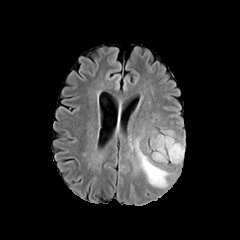
FLAIR MR image.
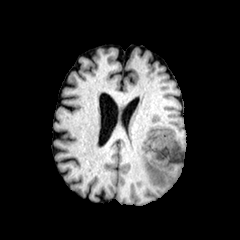
T1-weighted MR image.
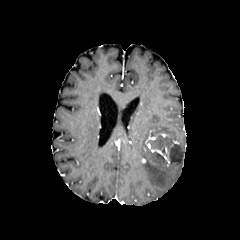
Post-contrast T1-weighted magnetic resonance.
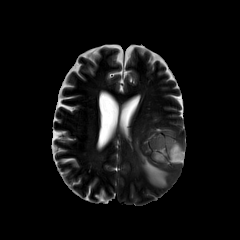
T2-weighted MR image of the same slice.
3 edema regions appear at 153 152 167 162, 152 133 184 162, 139 151 167 185.